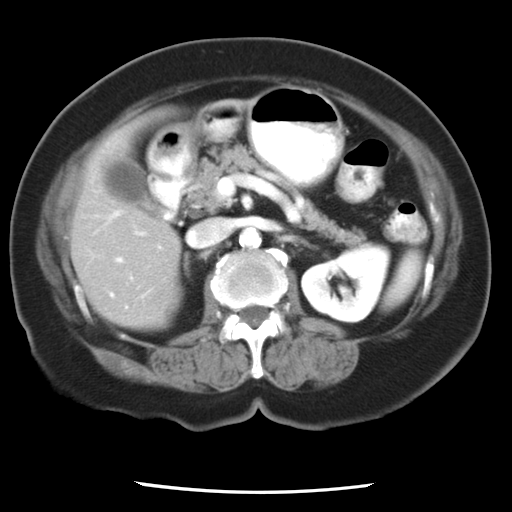
CT image.

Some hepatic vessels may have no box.
hepatic_vessel:
  - 110:294:112:295
  - 220:181:233:193